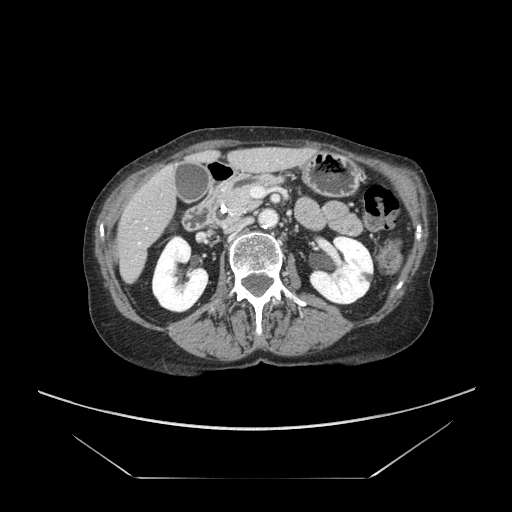 CT slice
The pancreas is bounded by (209,174,288,228).